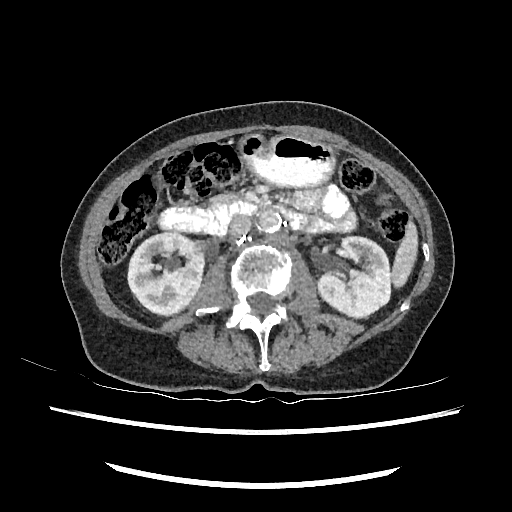

512x512. Computed tomography. Kidney = {"x1": 128, "y1": 233, "x2": 203, "y2": 314}, {"x1": 318, "y1": 237, "x2": 390, "y2": 316}.